Slice index 72
FLAIR MR image.
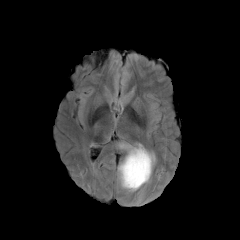
T1-weighted MR image.
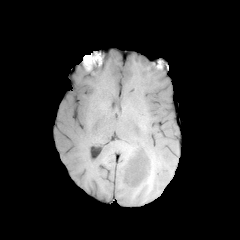
Post-contrast T1-weighted magnetic resonance.
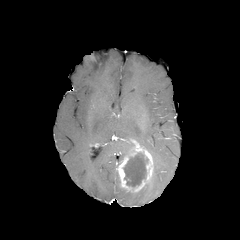
T2-weighted MR image.
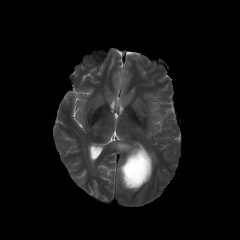
Annotated regions:
- edema: 125:144:135:153
- enhancing tumor: 117:147:152:191
- non-enhancing tumor core: 123:153:148:186